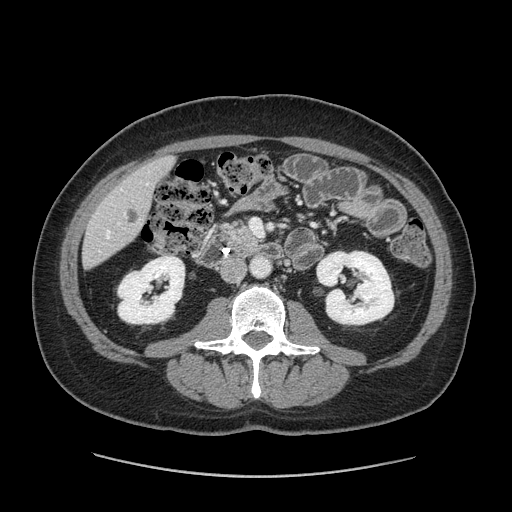 Computed tomography

<segmentation>
  <pancreas>x1=223, y1=224, x2=258, y2=250</pancreas>
</segmentation>